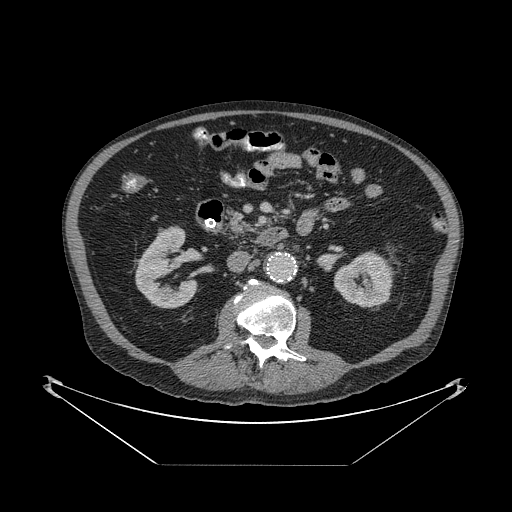 CT image. Pancreas: bounding box bbox=[225, 212, 249, 235].